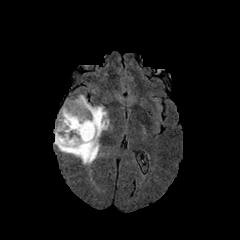
FLAIR MR.
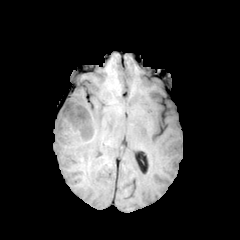
T1-weighted magnetic resonance.
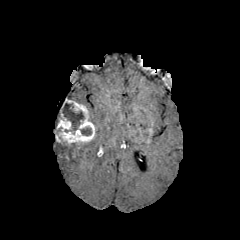
Post-contrast T1-weighted MR of the same slice.
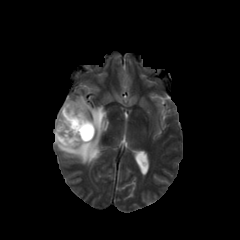
T2-weighted MR of the same slice.
Brain.
Segmented structures:
• enhancing tumor: (55, 98, 94, 148)
• edema: (54, 93, 110, 165)
• non-enhancing tumor core: (69, 142, 81, 148), (62, 103, 92, 136)